FLAIR MR image.
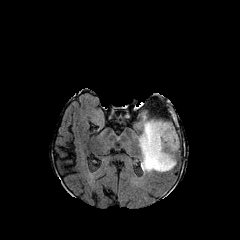
T1-weighted MR image.
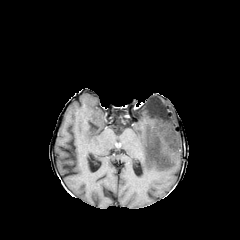
Post-contrast T1-weighted magnetic resonance.
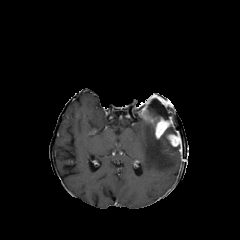
T2-weighted MR image.
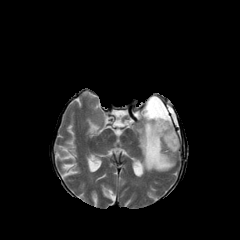
Enhancing tumor at x1=141, y1=109, x2=173, y2=139; x1=166, y1=132, x2=179, y2=146.
Edema at x1=138, y1=120, x2=177, y2=172.
Non-enhancing tumor core at x1=140, y1=94, x2=181, y2=149.